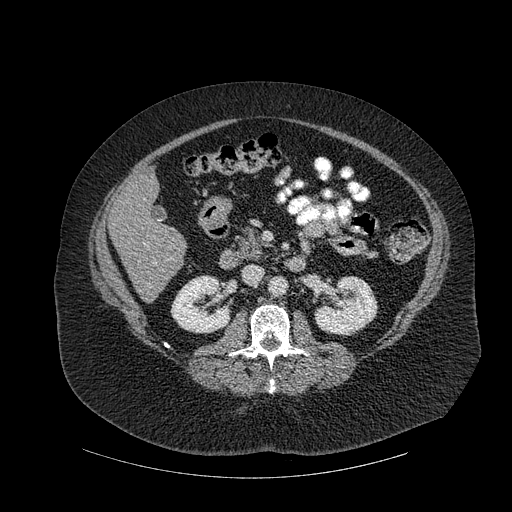 CT | Image size 512x512
kidney:
  - rect(171, 276, 229, 332)
  - rect(315, 277, 376, 334)
liver:
  - rect(108, 172, 186, 298)
bone:
  - rect(229, 305, 306, 368)
  - rect(269, 379, 275, 392)
  - rect(356, 188, 368, 199)